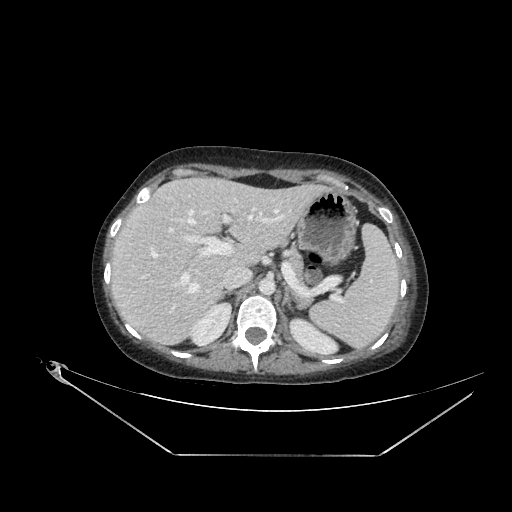

Computed tomography.

The liver is located at box=[110, 182, 325, 346]. 2 kidney regions are bounded by box=[189, 303, 230, 345]; box=[290, 320, 336, 353].